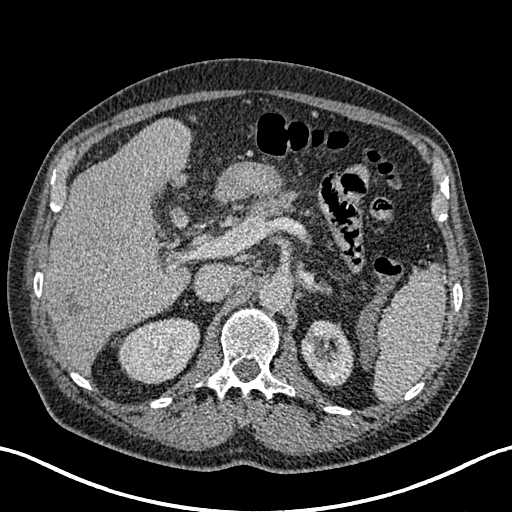

Computed tomography
hepatic_lesion:
  - left=56, top=291, right=85, bottom=324
  - left=150, top=186, right=159, bottom=201
kidney:
  - left=302, top=321, right=352, bottom=385
  - left=120, top=319, right=198, bottom=382
liver:
  - left=45, top=119, right=191, bottom=373